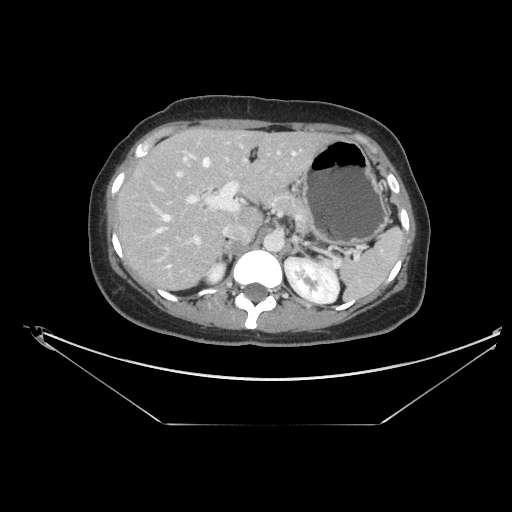

CT image.

The pancreas is bounded by 269,191,310,231.